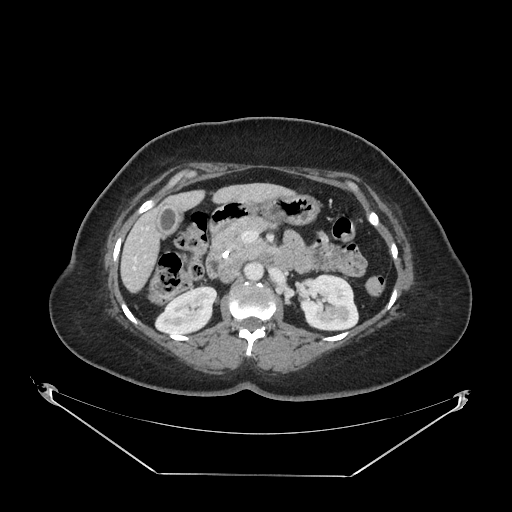 CT image
The pancreas is at (x1=215, y1=216, x2=277, y2=282).